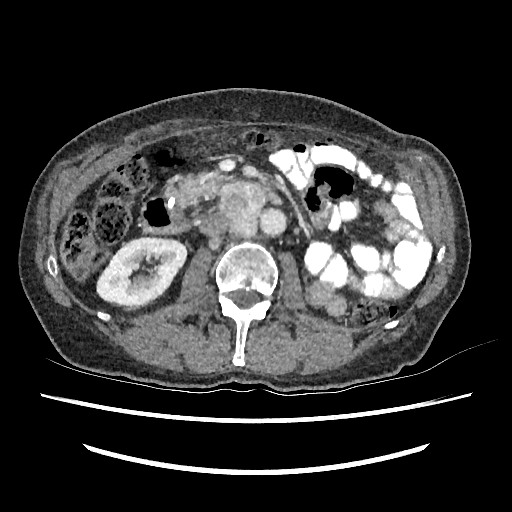

Abdomen. Computed tomography.

kidney:
  - 97, 238, 186, 305